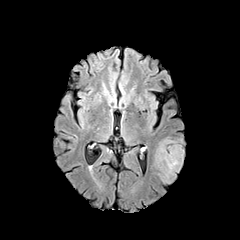
FLAIR MR image.
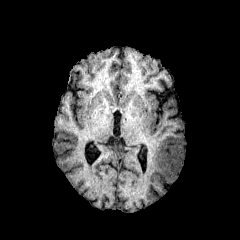
T1-weighted MR image of the same slice.
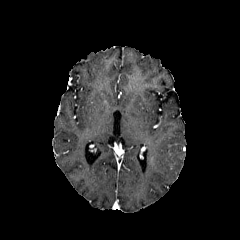
Post-contrast T1-weighted MR image of the same slice.
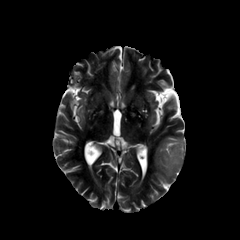
T2-weighted MR.
Head
edema:
  - l=152, t=135, r=175, b=184
non-enhancing_tumor_core:
  - l=161, t=139, r=184, b=177